FLAIR MR image.
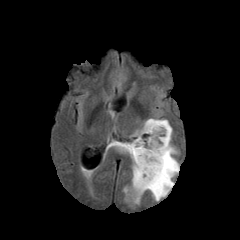
T1-weighted MR image.
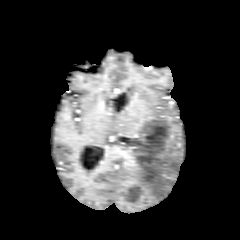
Post-contrast T1-weighted MR image.
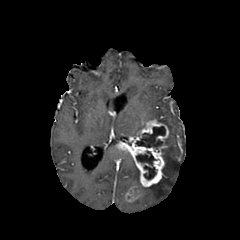
T2-weighted MRI.
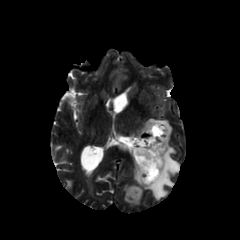
Image size 240x240. Head.
Non-enhancing tumor core: 136,126,165,147; 136,152,155,179.
Edema: 132,160,138,183; 142,119,179,201.
Enhancing tumor: 124,184,142,202; 116,119,169,187.